Image size 512x512, CT

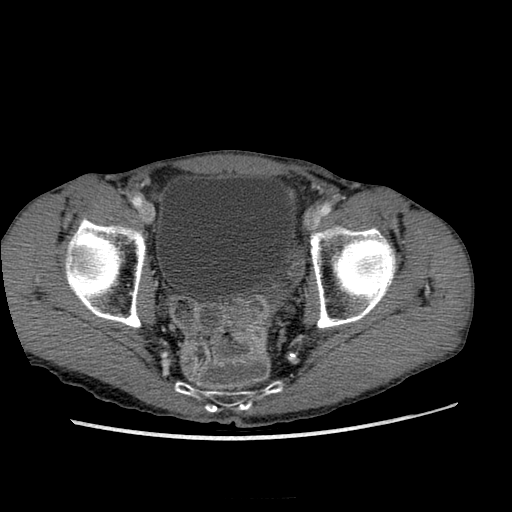 - urinary bladder: 160, 174, 291, 290